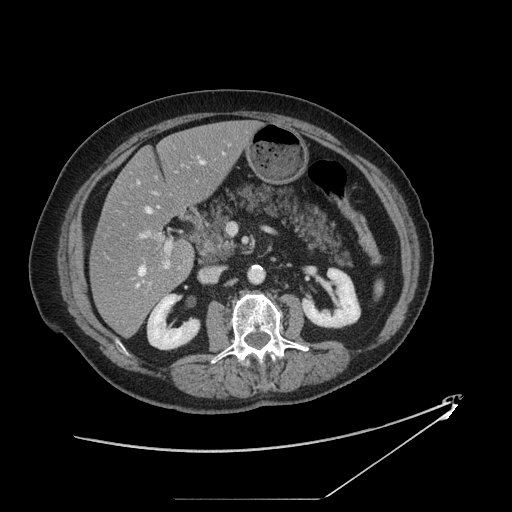 CT scan slice

The pancreas lies within bbox=[194, 184, 353, 269]. The pancreatic tumor is located at bbox=[202, 251, 229, 263].